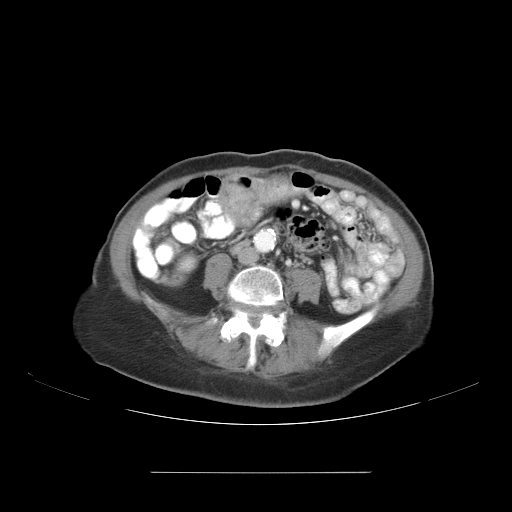
Computed tomography

{
  "colon_tumor": [
    "(left=219, top=173, right=288, bottom=226)"
  ]
}